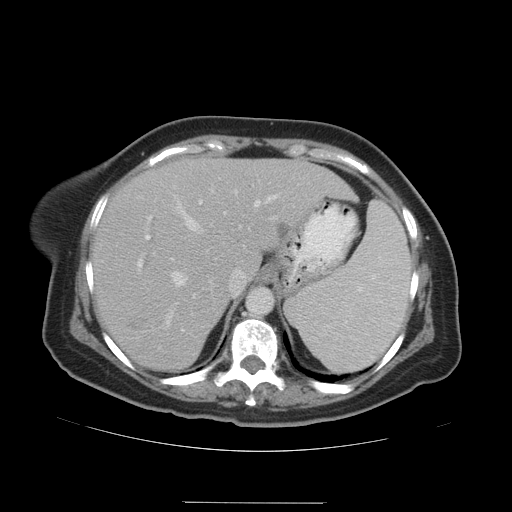 Image size 512x512; CT slice
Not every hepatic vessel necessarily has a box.
2 liver tumor regions appear at [x1=280, y1=224, x2=289, y2=235], [x1=127, y1=322, x2=142, y2=330]. The principal 15 hepatic vessel regions (of 17) are located at [x1=166, y1=310, x2=172, y2=325], [x1=171, y1=258, x2=173, y2=259], [x1=145, y1=235, x2=149, y2=239], [x1=138, y1=261, x2=141, y2=265], [x1=181, y1=329, x2=183, y2=330], [x1=147, y1=216, x2=151, y2=220], [x1=158, y1=347, x2=160, y2=348], [x1=173, y1=272, x2=186, y2=285], [x1=255, y1=201, x2=259, y2=207], [x1=209, y1=280, x2=213, y2=286], [x1=199, y1=200, x2=201, y2=203], [x1=174, y1=195, x2=197, y2=229], [x1=267, y1=195, x2=277, y2=202], [x1=176, y1=302, x2=177, y2=304], [x1=198, y1=229, x2=202, y2=232].